MR, Slice 24/37, Image size 39x52 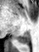 The posterior hippocampus appears at <box>18,33,30,43</box>.